240x240 px; Field of view 240 mm wide, 1.00 mm slice spacing
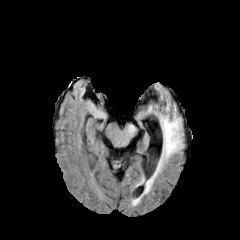
FLAIR MR image.
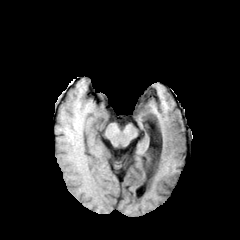
T1-weighted MR.
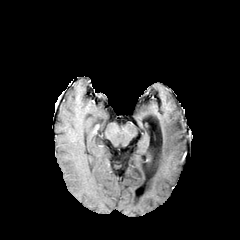
Same slice, post-contrast T1-weighted magnetic resonance.
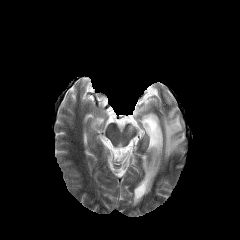
Same slice, T2-weighted magnetic resonance.
Edema — 144,114,182,193.